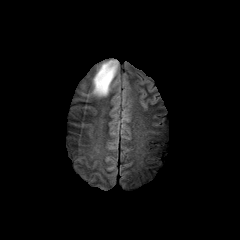
FLAIR magnetic resonance.
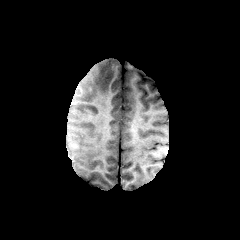
T1-weighted magnetic resonance.
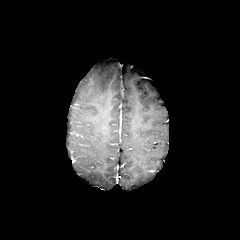
Post-contrast T1-weighted MR image of the same slice.
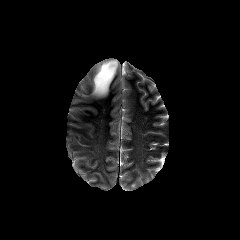
Same slice, T2-weighted MRI.
240x240 px
<segmentation>
  <edema><bbox>94, 60, 118, 95</bbox></edema>
</segmentation>